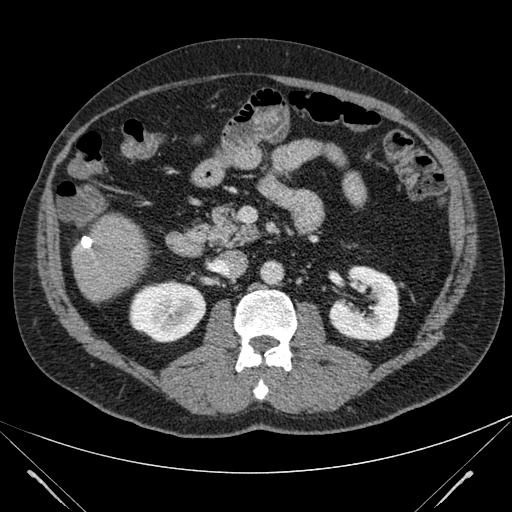

Liver, Computed tomography
Kidney = x1=130 y1=283 x2=204 y2=341, x1=330 y1=267 x2=398 y2=339.
Liver = x1=72 y1=215 x2=148 y2=301.